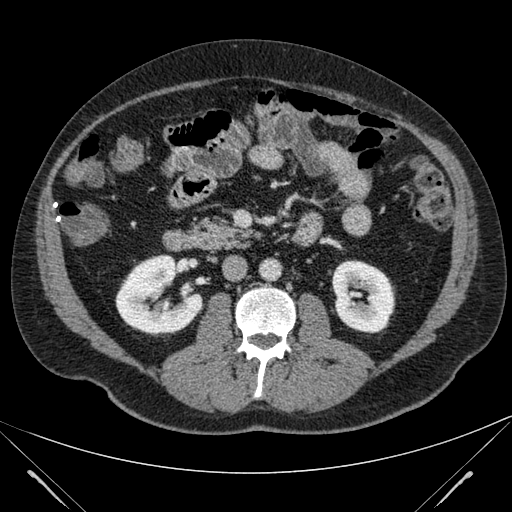

Abdomen; CT scan slice
{
  "kidney": [
    "(x1=333, y1=261, x2=393, y2=332)",
    "(x1=117, y1=256, x2=201, y2=332)"
  ]
}